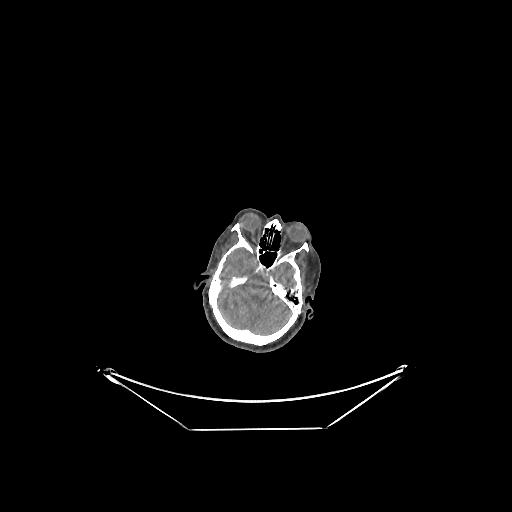
Brain; CT image
The brain is located at (217, 247, 296, 335).